CT scan slice | Field of view 420x420 mm | Lung

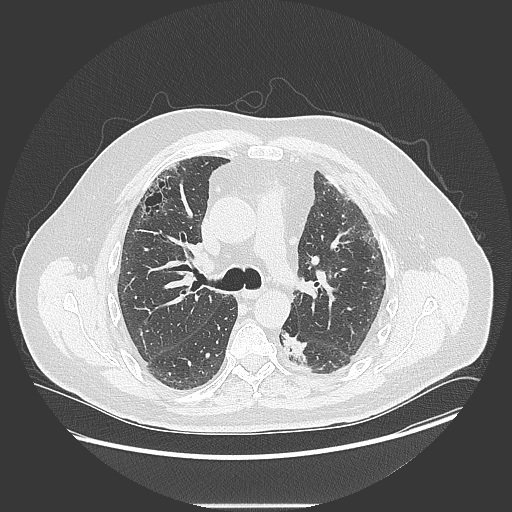

lung_tumor:
  - x1=279, y1=329, x2=311, y2=371